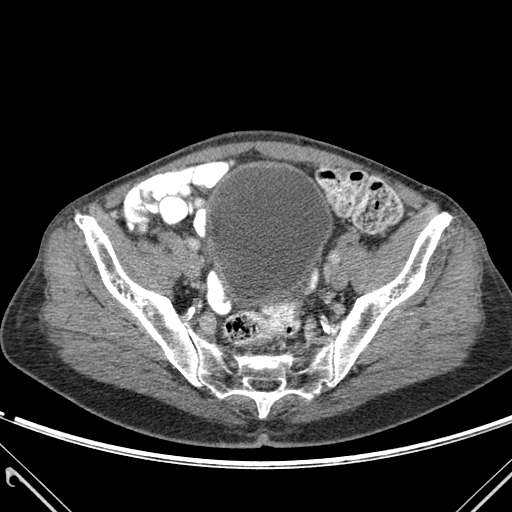 CT scan slice
Bone — box=[75, 212, 451, 417].
Urinary bladder — box=[210, 167, 329, 300].